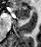

Magnetic resonance | Hippocampus

* anterior hippocampus: left=12, top=4, right=29, bottom=19